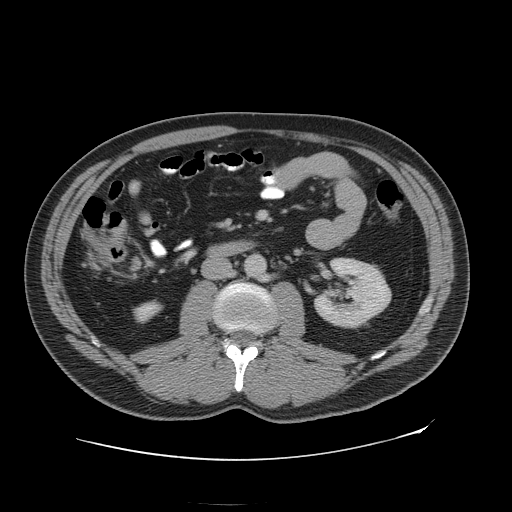 CT image.
colon tumor: 102,215,109,224; 84,220,127,256